FLAIR MR.
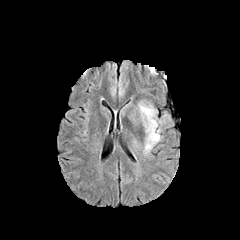
T1-weighted magnetic resonance.
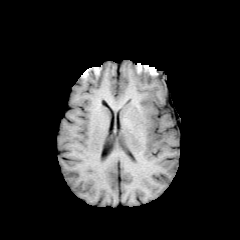
Post-contrast T1-weighted MR image.
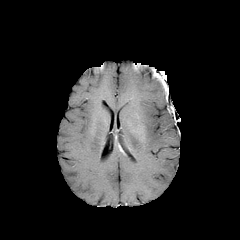
T2-weighted MR.
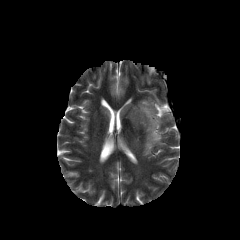
edema: left=136, top=101, right=169, bottom=155